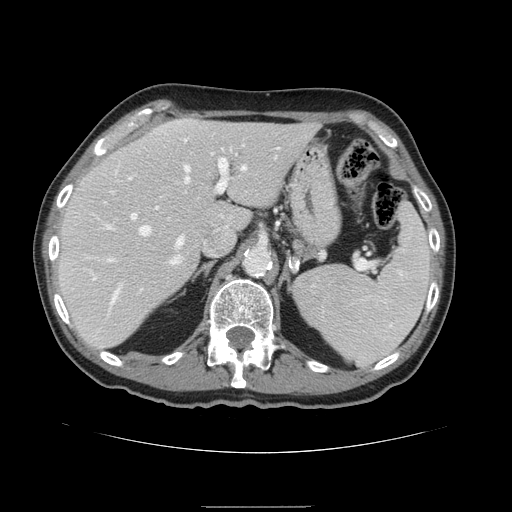 Abdomen. CT image.

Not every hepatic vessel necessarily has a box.
Hepatic vessel — 242 165 246 169, 211 212 245 247, 217 158 227 191, 132 213 136 218, 112 289 119 303, 171 257 179 263, 108 258 113 260, 104 224 111 228, 176 236 183 246, 156 206 158 208, 204 240 216 255, 185 175 189 182, 140 226 150 235, 185 165 189 171.